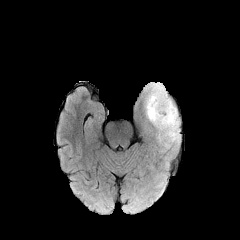
FLAIR MRI.
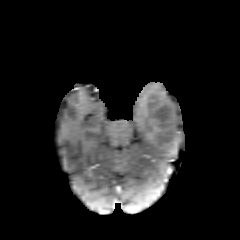
Same slice, T1-weighted MRI.
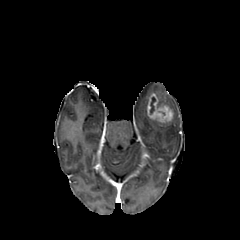
Same slice, post-contrast T1-weighted magnetic resonance.
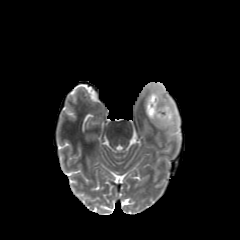
T2-weighted MR.
Brain. 240x240 px.
{"edema": ["region(144, 83, 180, 146)"], "enhancing_tumor": ["region(147, 93, 173, 122)"], "non-enhancing_tumor_core": ["region(150, 97, 155, 112)"]}